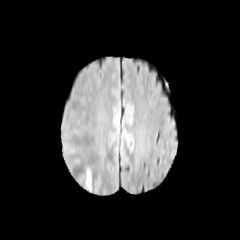
FLAIR MR.
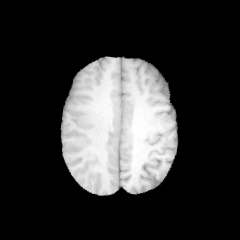
T1-weighted MR image.
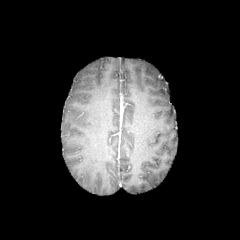
Post-contrast T1-weighted MR image.
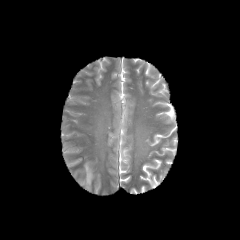
T2-weighted MRI.
Head
Edema — x1=83, y1=165, x2=92, y2=186.